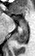 Magnetic resonance; 35x56
Anterior hippocampus = left=19, top=19, right=24, bottom=22.
Posterior hippocampus = left=14, top=23, right=27, bottom=43.